T2-weighted MR.
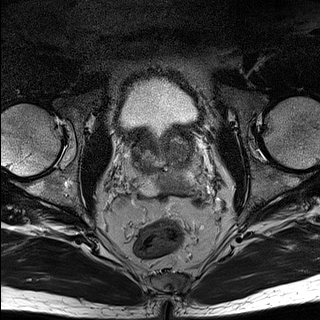
ADC MR image.
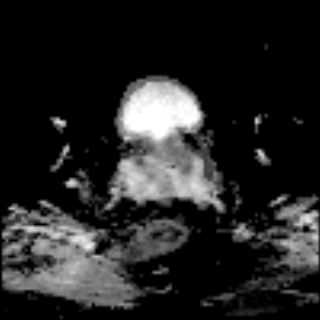
{"prostate_peripheral_zone": ["l=123, t=142, r=202, b=194"], "prostate_transition_zone": ["l=128, t=134, r=195, b=174"]}